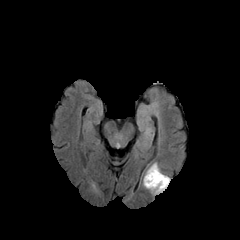
FLAIR MRI.
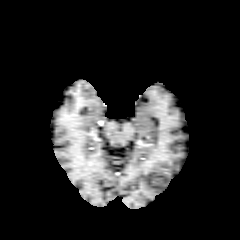
Same slice, T1-weighted MRI.
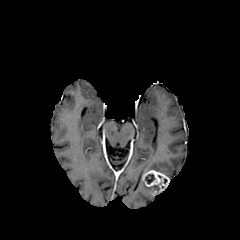
Same slice, post-contrast T1-weighted MR.
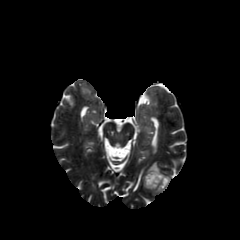
T2-weighted MR image.
240x240.
edema:
  - [146,161,162,172]
  - [141,176,156,196]
enhancing_tumor:
  - [142,170,169,195]
non-enhancing_tumor_core:
  - [145,174,154,183]